FLAIR MR image.
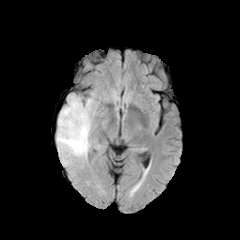
T1-weighted magnetic resonance.
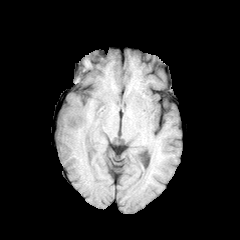
Post-contrast T1-weighted MRI.
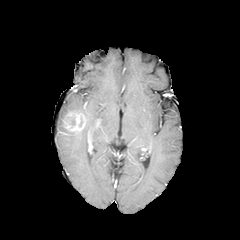
T2-weighted MR image.
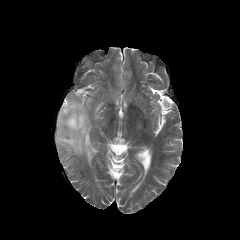
Brain; 240x240
The edema is located at [56,92,99,168]. The enhancing tumor is at [64,110,85,131].